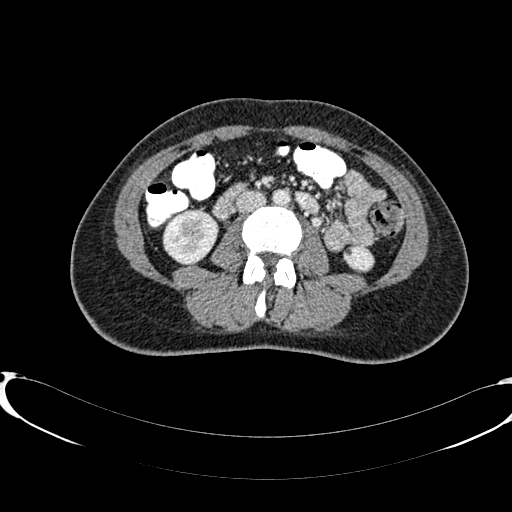

CT slice, Abdomen, 512x512 px
Kidney at bbox(347, 249, 371, 269); bbox(164, 212, 216, 262).